FLAIR MR image.
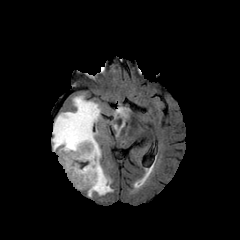
T1-weighted magnetic resonance.
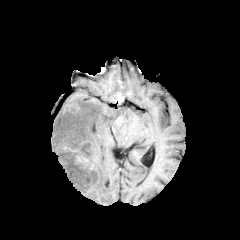
Post-contrast T1-weighted MR.
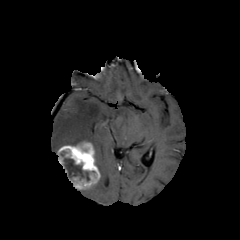
T2-weighted MRI.
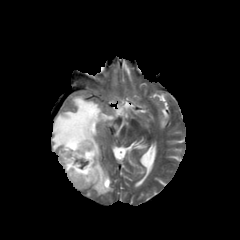
<segmentation>
  <edema>l=52, t=95, r=128, b=196</edema>
  <enhancing_tumor>l=57, t=141, r=101, b=190</enhancing_tumor>
  <non-enhancing_tumor_core>l=64, t=158, r=83, b=177</non-enhancing_tumor_core>
</segmentation>